CT scan slice
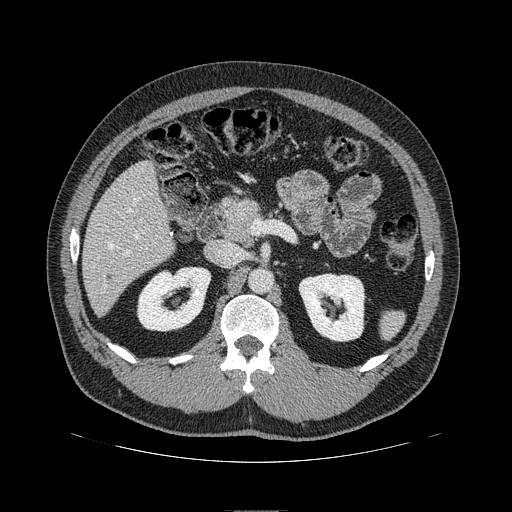
{
  "pancreas": [
    "region(223, 200, 259, 243)"
  ]
}